MR image. Slice index 86. Cardiac.
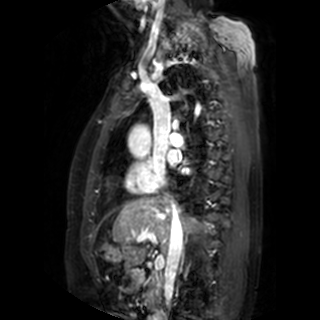 {"left_atrium": ["l=168, t=150, r=176, b=165"]}